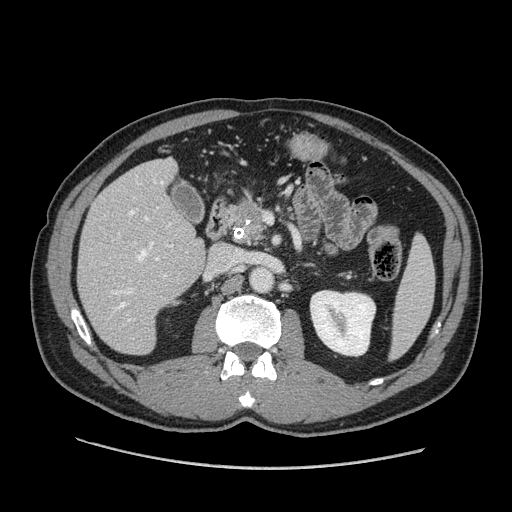

CT.
<segmentation>
  <pancreas>228 200 267 247</pancreas>
  <pancreatic_tumor>237 203 264 236</pancreatic_tumor>
</segmentation>